CT image; Slice 301/761; 512x512 px 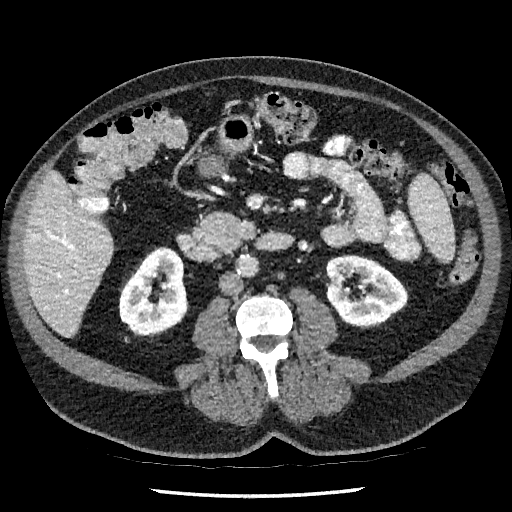
Liver at [24,170,112,336].
Kidney at [120,250,186,334], [327,256,406,325].